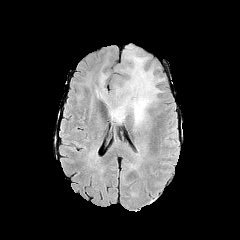
FLAIR MRI.
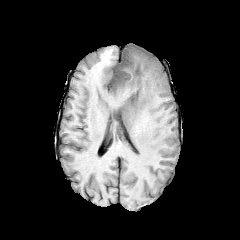
T1-weighted MR.
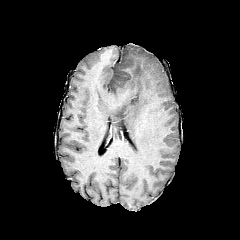
Post-contrast T1-weighted magnetic resonance.
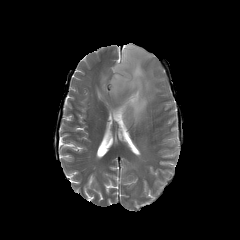
T2-weighted magnetic resonance.
The non-enhancing tumor core is located at [127,91,138,102]. The edema lies within [109,46,161,127].